Brain. Slice 69 of 155. Field of view 240x240 mm.
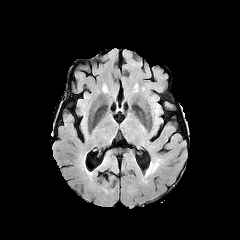
FLAIR MR image.
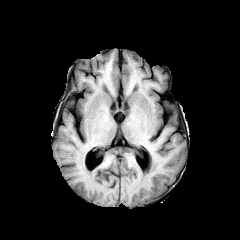
Same slice, T1-weighted magnetic resonance.
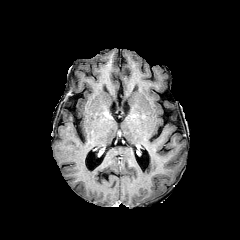
Post-contrast T1-weighted magnetic resonance.
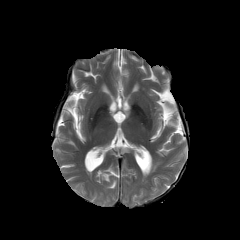
T2-weighted MRI.
The edema appears at {"x1": 146, "y1": 161, "x2": 159, "y2": 176}.